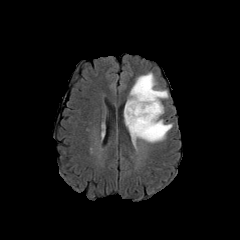
FLAIR MR.
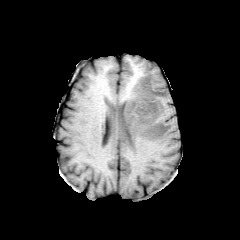
Same slice, T1-weighted MRI.
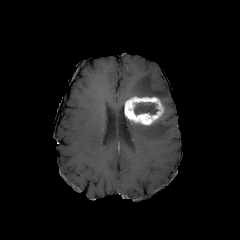
Post-contrast T1-weighted MR.
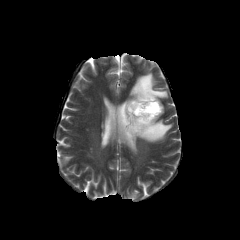
T2-weighted MR.
240x240
Non-enhancing tumor core = 134, 103, 157, 114.
Edema = 124, 118, 172, 147; 130, 73, 168, 99.
Enhancing tumor = 124, 95, 164, 125.